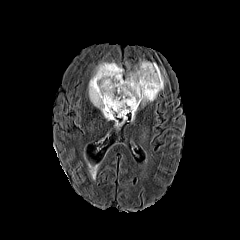
FLAIR MRI.
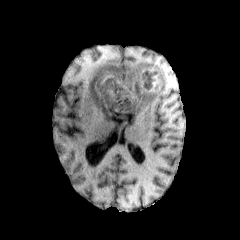
T1-weighted magnetic resonance.
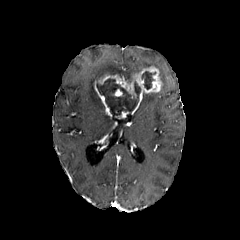
Post-contrast T1-weighted MR image.
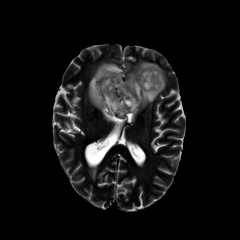
T2-weighted MR image of the same slice.
240x240.
* enhancing tumor: {"x1": 112, "y1": 88, "x2": 124, "y2": 96}, {"x1": 98, "y1": 65, "x2": 162, "y2": 105}, {"x1": 97, "y1": 90, "x2": 112, "y2": 116}
* edema: {"x1": 87, "y1": 61, "x2": 124, "y2": 121}, {"x1": 125, "y1": 59, "x2": 168, "y2": 91}, {"x1": 140, "y1": 92, "x2": 159, "y2": 108}
* non-enhancing tumor core: {"x1": 141, "y1": 71, "x2": 156, "y2": 90}, {"x1": 96, "y1": 78, "x2": 141, "y2": 116}